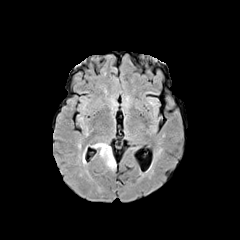
FLAIR MR image.
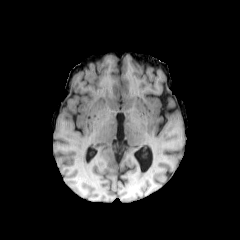
T1-weighted MRI of the same slice.
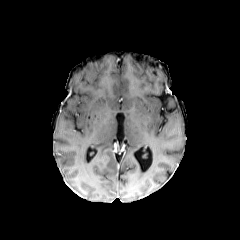
Post-contrast T1-weighted MR image.
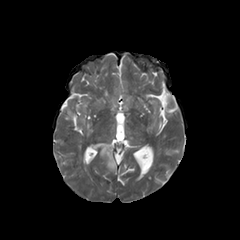
T2-weighted MRI.
240x240; Head
The edema is located at {"x1": 91, "y1": 143, "x2": 116, "y2": 170}.